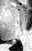
Medial temporal lobe. Magnetic resonance.
<segmentation>
  <posterior_hippocampus>7, 42, 15, 44</posterior_hippocampus>
</segmentation>